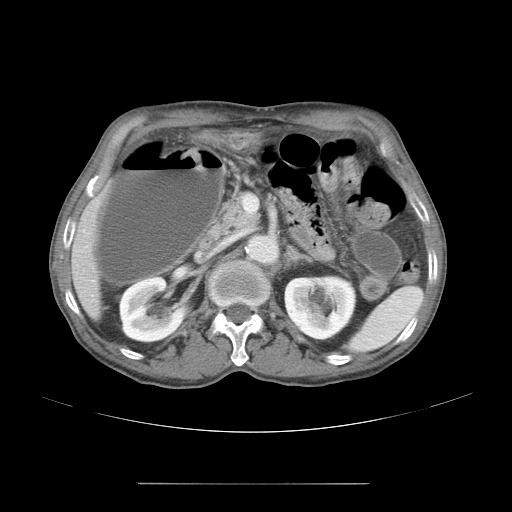
512x512. CT slice.

colon_tumor:
  - <bbox>180, 148, 204, 171</bbox>